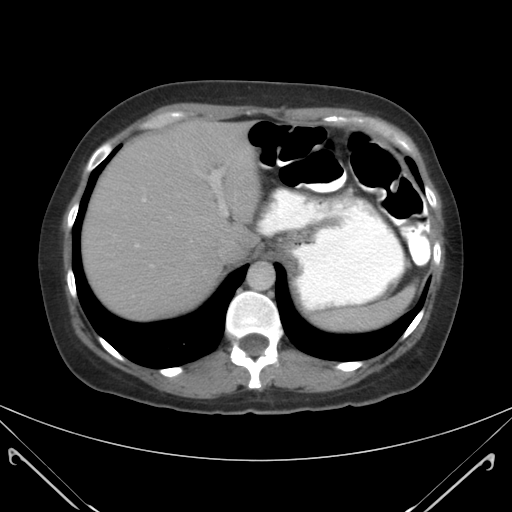

CT image. - spleen: (314,284,416,331)